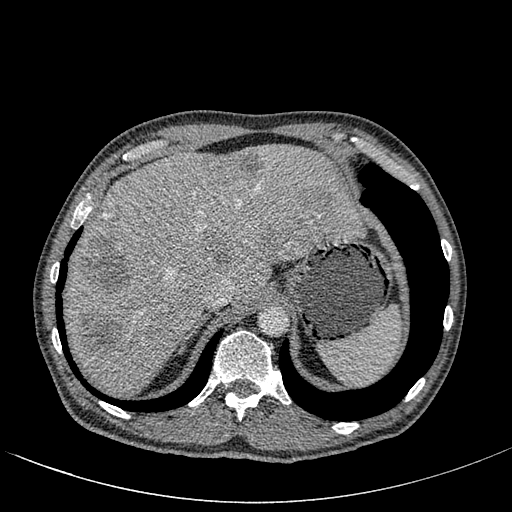

CT image
Liver: l=66, t=144, r=365, b=394.
Hepatic lesion: l=79, t=311, r=121, b=351; l=207, t=237, r=233, b=264; l=314, t=192, r=330, b=208; l=204, t=152, r=263, b=187; l=83, t=236, r=130, b=292; l=261, t=233, r=278, b=249.